Slice 66/155
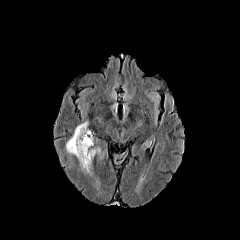
FLAIR MR.
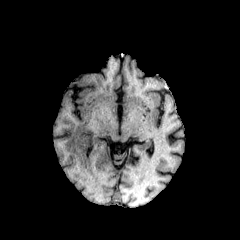
T1-weighted MRI of the same slice.
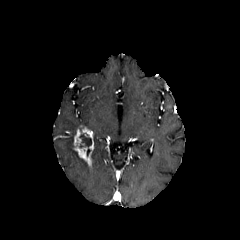
Post-contrast T1-weighted MR image.
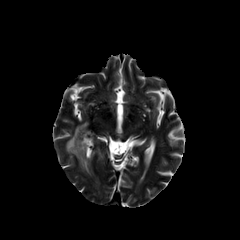
T2-weighted magnetic resonance.
• edema: [x1=90, y1=146, x2=107, y2=162], [x1=65, y1=127, x2=92, y2=175]
• enhancing tumor: [x1=73, y1=126, x2=94, y2=165]
• non-enhancing tumor core: [x1=79, y1=133, x2=91, y2=156]